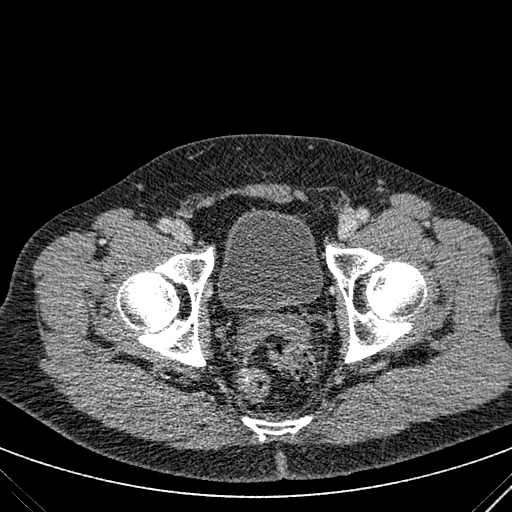

CT image. Lower abdomen.
urinary_bladder:
  - {"x1": 217, "y1": 207, "x2": 323, "y2": 316}